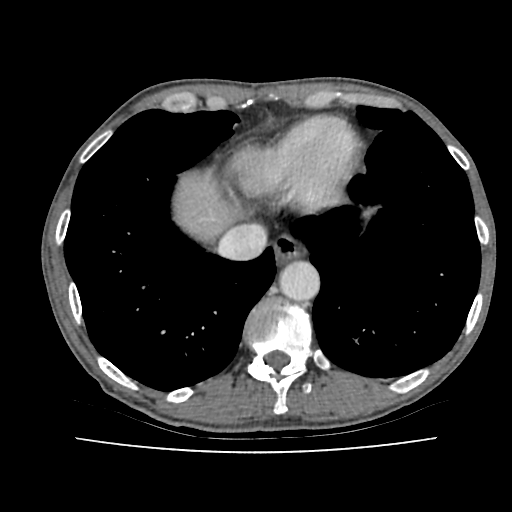

CT slice | Abdomen
• liver: 345:233:364:249, 177:171:228:228, 259:174:277:189